CT image.

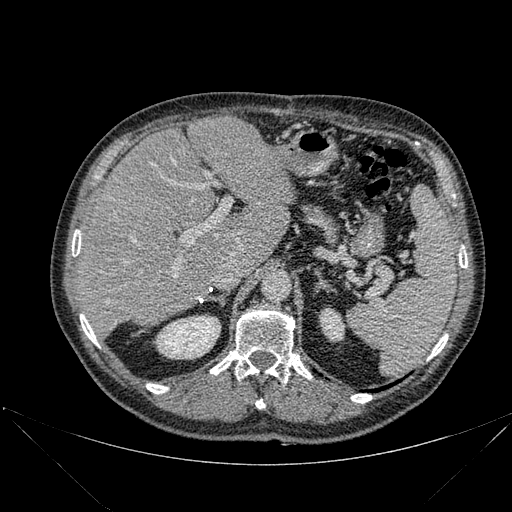
Bone at x1=146, y1=383, x2=168, y2=393; x1=459, y1=253, x2=467, y2=267; x1=72, y1=233, x2=80, y2=256; x1=255, y1=399, x2=264, y2=408; x1=427, y1=334, x2=448, y2=359; x1=210, y1=310, x2=311, y2=382; x1=351, y1=394, x2=371, y2=403; x1=80, y1=314, x2=98, y2=345.
Liver at x1=76, y1=116, x2=292, y2=338.
Kidney at x1=156, y1=316, x2=220, y2=358; x1=320, y1=308, x2=343, y2=340.